Slice index 102. Brain.
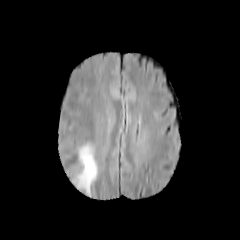
FLAIR MR.
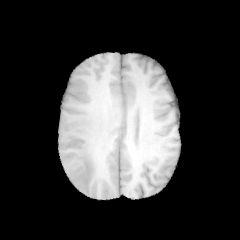
T1-weighted MRI.
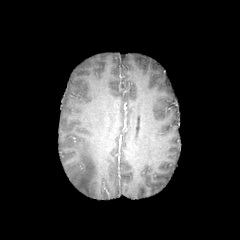
Post-contrast T1-weighted MR of the same slice.
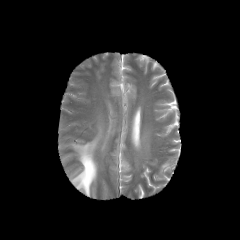
T2-weighted MR.
Edema: 72,142,97,195.